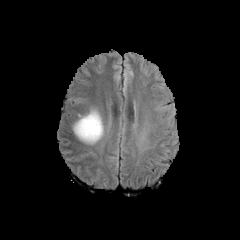
FLAIR magnetic resonance.
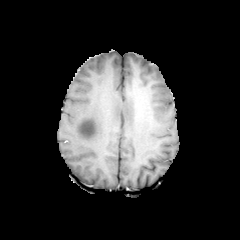
T1-weighted MRI of the same slice.
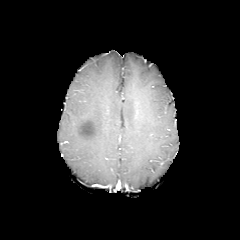
Post-contrast T1-weighted MR image of the same slice.
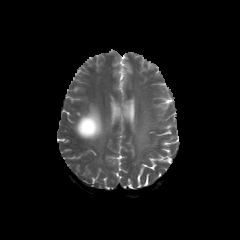
Same slice, T2-weighted magnetic resonance.
240x240 px, Head
non-enhancing_tumor_core:
  - {"x1": 83, "y1": 124, "x2": 91, "y2": 134}
edema:
  - {"x1": 72, "y1": 106, "x2": 104, "y2": 144}